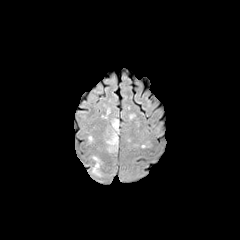
FLAIR MR image.
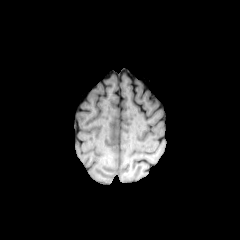
T1-weighted MRI.
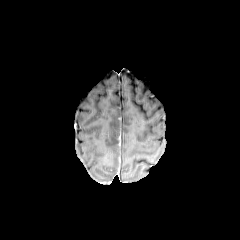
Post-contrast T1-weighted MR image.
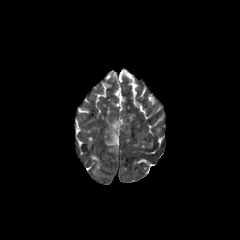
Same slice, T2-weighted MR.
Head
Findings:
• edema: [106,119,119,146], [91,156,99,175]